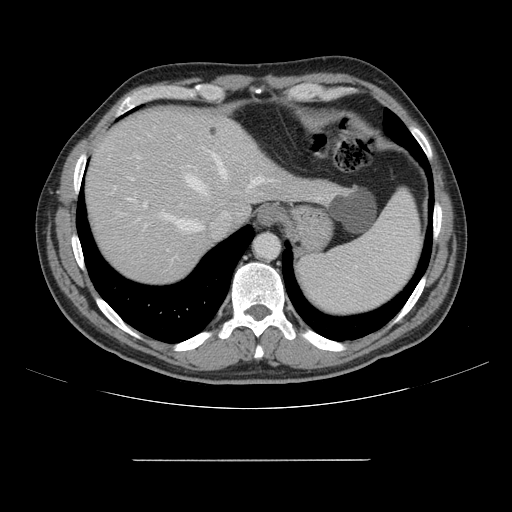 CT; 512x512 px
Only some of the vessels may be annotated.
Hepatic vessel — (x1=128, y1=177, x2=133, y2=179), (x1=193, y1=223, x2=202, y2=231), (x1=137, y1=218, x2=139, y2=219), (x1=178, y1=136, x2=180, y2=137), (x1=128, y1=198, x2=135, y2=202), (x1=210, y1=152, x2=225, y2=176), (x1=188, y1=166, x2=194, y2=167), (x1=158, y1=211, x2=172, y2=219), (x1=176, y1=219, x2=191, y2=229), (x1=144, y1=224, x2=146, y2=228), (x1=143, y1=203, x2=146, y2=207), (x1=246, y1=176, x2=263, y2=191), (x1=136, y1=156, x2=139, y2=158).